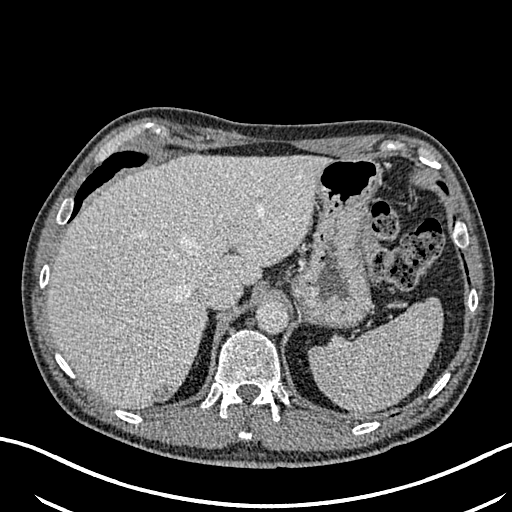
512x512, CT
focal_liver_lesion:
  - box(152, 383, 173, 401)
liver:
  - box(49, 155, 330, 408)